Image size 240x240, Head
FLAIR MRI.
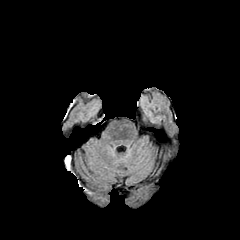
T1-weighted MR.
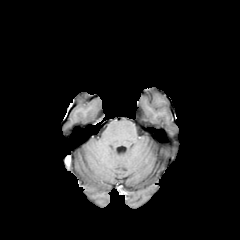
Post-contrast T1-weighted magnetic resonance.
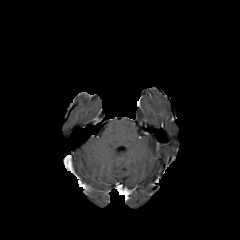
T2-weighted magnetic resonance.
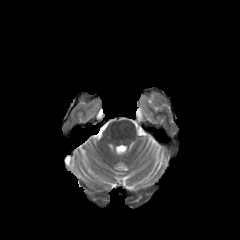
* edema: (left=64, top=155, right=71, bottom=170)